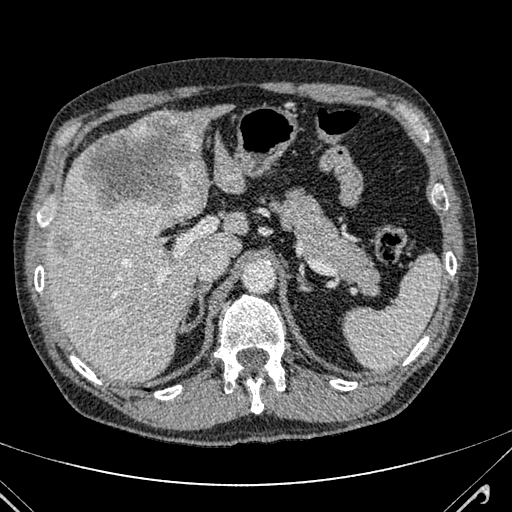
CT scan slice. 512x512 px.

2 liver lesion regions are located at {"x1": 54, "y1": 237, "x2": 69, "y2": 255}, {"x1": 80, "y1": 115, "x2": 206, "y2": 209}. 4 liver regions are bounded by {"x1": 47, "y1": 158, "x2": 246, "y2": 380}, {"x1": 153, "y1": 104, "x2": 232, "y2": 156}, {"x1": 94, "y1": 118, "x2": 146, "y2": 144}, {"x1": 215, "y1": 140, "x2": 244, "y2": 191}.